FLAIR MRI.
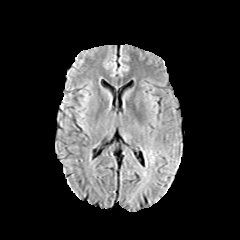
T1-weighted MR.
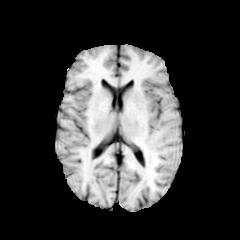
Post-contrast T1-weighted MR.
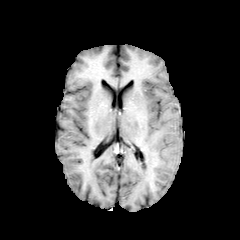
T2-weighted MR image.
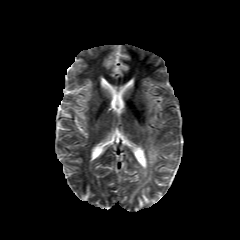
Image size 240x240.
Edema: bounding box bbox(144, 148, 155, 165).